Slice 303 of 461, CT scan slice, Field of view 432 mm wide, 1.50 mm slice spacing, 512x512 px, Liver

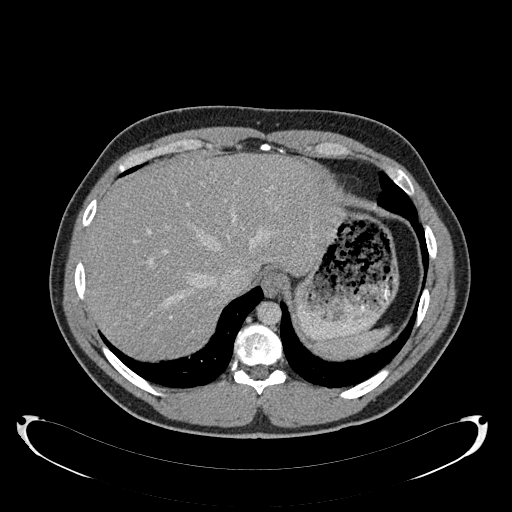 <segmentation>
  <liver><box>83,155,336,357</box></liver>
</segmentation>